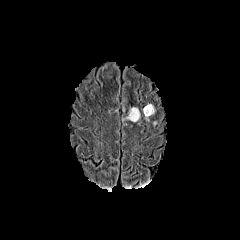
FLAIR MR.
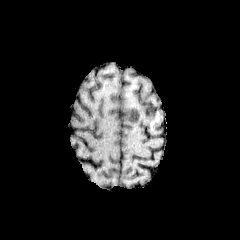
T1-weighted MR.
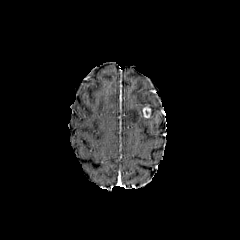
Post-contrast T1-weighted MR image of the same slice.
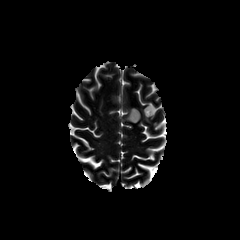
T2-weighted MR image.
240x240 px
edema: box=[126, 107, 141, 121] | enhancing tumor: box=[143, 106, 151, 117]